FLAIR MRI.
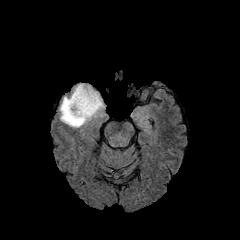
T1-weighted MR image.
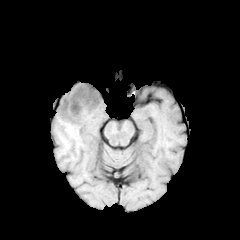
Post-contrast T1-weighted MR image.
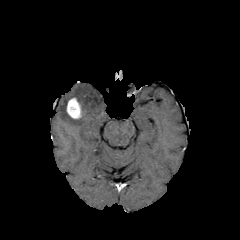
T2-weighted MR.
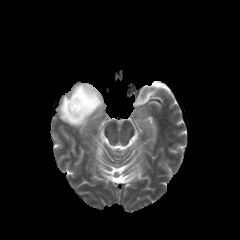
Image size 240x240
The enhancing tumor is at [x1=66, y1=98, x2=84, y2=118]. The edema is at [x1=59, y1=83, x2=104, y2=127].